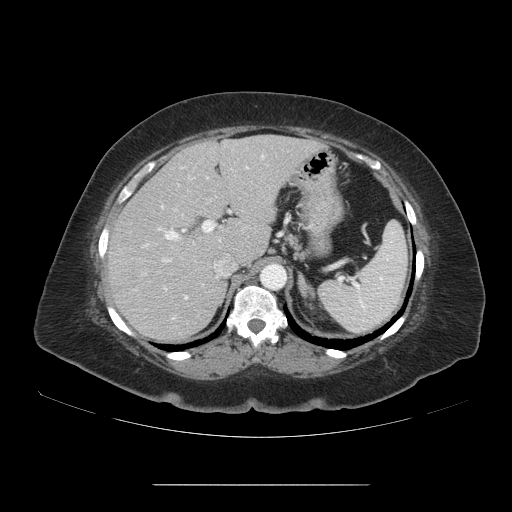

Image size 512x512; CT
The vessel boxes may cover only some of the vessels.
Hepatic vessel at bbox=[157, 227, 184, 240]; bbox=[184, 296, 186, 298]; bbox=[161, 205, 163, 208]; bbox=[189, 177, 192, 179]; bbox=[162, 258, 167, 261]; bbox=[213, 255, 235, 277]; bbox=[145, 243, 149, 245]; bbox=[202, 220, 216, 232].
Liver tumor at bbox=[137, 269, 149, 278].